CT slice.
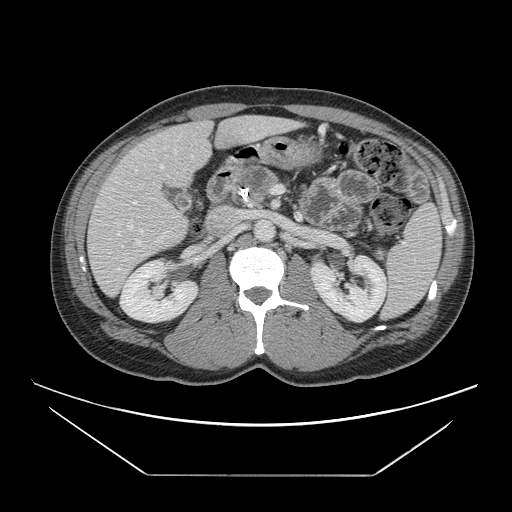 • pancreatic tumor: {"x1": 240, "y1": 167, "x2": 267, "y2": 191}
• pancreas: {"x1": 229, "y1": 166, "x2": 278, "y2": 206}